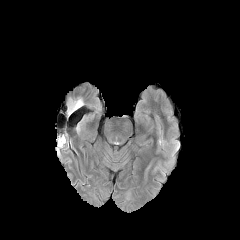
FLAIR magnetic resonance.
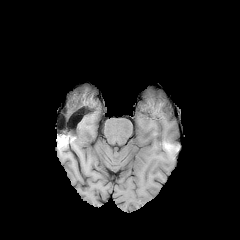
T1-weighted MR of the same slice.
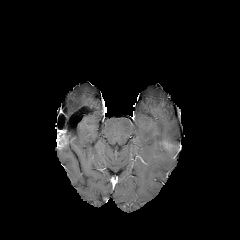
Same slice, post-contrast T1-weighted MR.
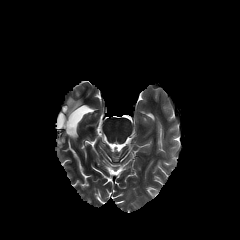
T2-weighted magnetic resonance.
Brain. 240x240 px.
Edema: bounding box [67,98,83,117].